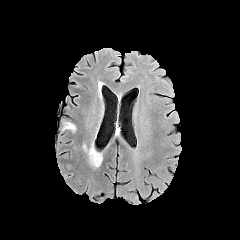
FLAIR magnetic resonance.
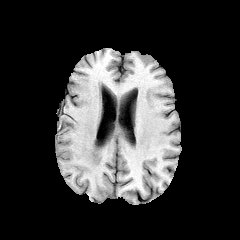
T1-weighted MR image.
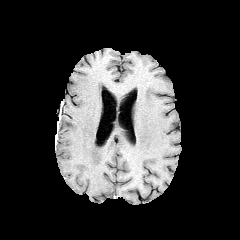
Post-contrast T1-weighted MR.
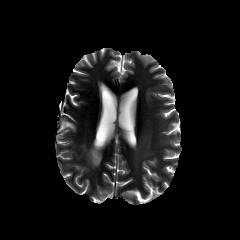
Same slice, T2-weighted MRI.
Brain
Edema: (82,142,101,167).